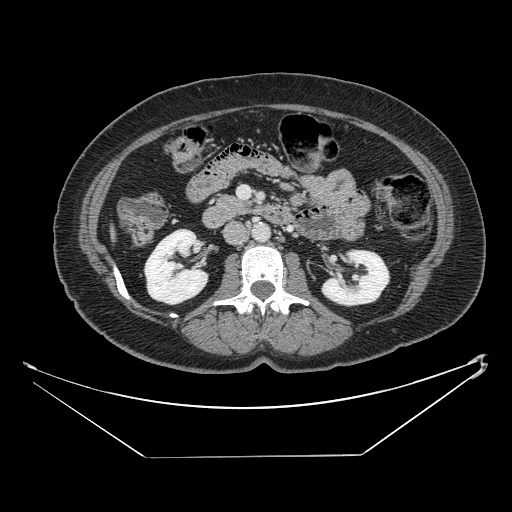 Computed tomography
<segmentation>
  <pancreas>left=214, top=193, right=254, bottom=220</pancreas>
</segmentation>